CT image; Field of view 485x485 mm

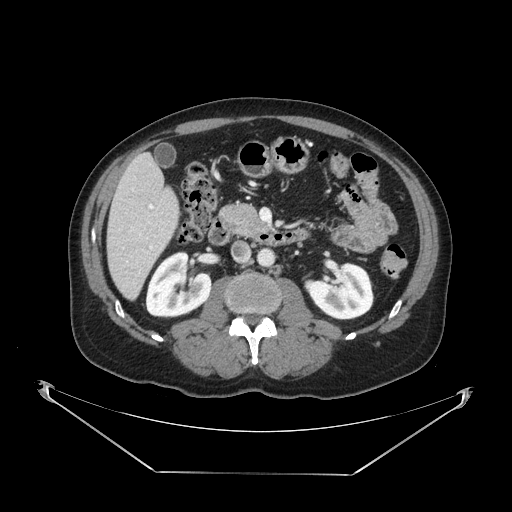 The pancreas lies within box(220, 203, 269, 235).